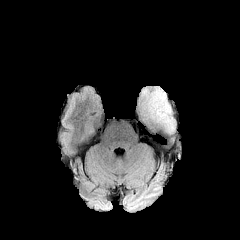
FLAIR MR.
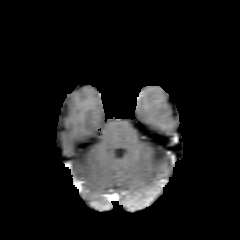
Same slice, T1-weighted MR image.
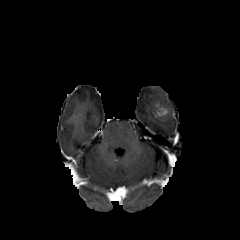
Same slice, post-contrast T1-weighted MRI.
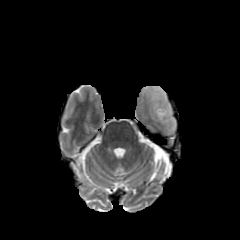
T2-weighted MRI.
240x240
{
  "enhancing_tumor": [
    "box(157, 108, 167, 115)"
  ],
  "edema": [
    "box(149, 90, 175, 133)"
  ]
}